CT scan slice | Slice 130/689

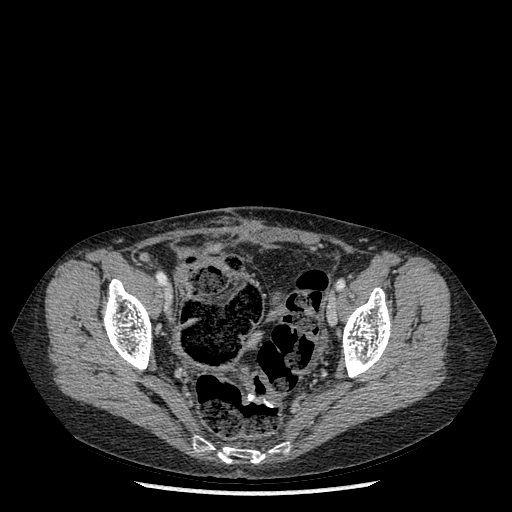

* bone: {"x1": 103, "y1": 279, "x2": 151, "y2": 370}, {"x1": 342, "y1": 287, "x2": 391, "y2": 377}, {"x1": 193, "y1": 435, "x2": 290, "y2": 463}